CT | Slice 20 of 44

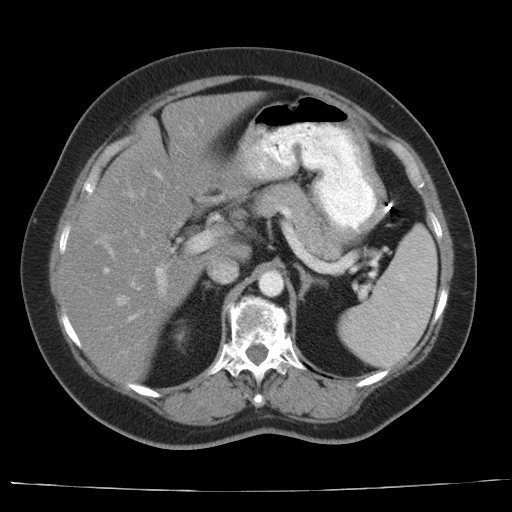 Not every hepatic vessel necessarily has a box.
Hepatic vessel = [126,192,132,196], [117,296,125,304], [104,269,107,272], [137,288,138,289], [171,249,173,251], [106,246,110,252], [155,268,164,286], [155,172,159,176].